FLAIR MR.
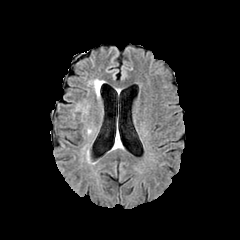
T1-weighted MR image.
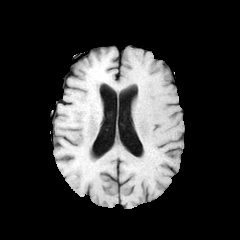
Post-contrast T1-weighted MR.
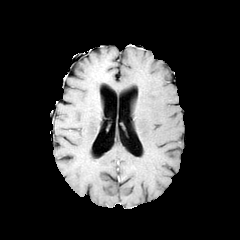
T2-weighted MRI.
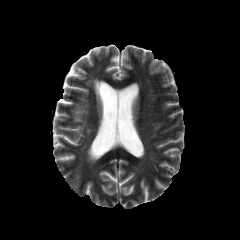
Head; 240x240 px
- edema: [91, 79, 102, 98]